FLAIR MR image.
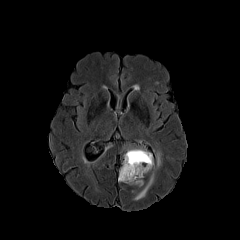
T1-weighted magnetic resonance.
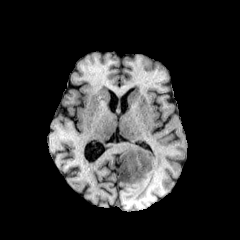
Post-contrast T1-weighted magnetic resonance.
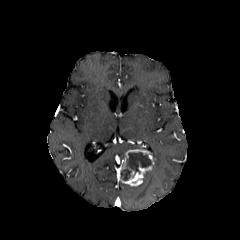
T2-weighted magnetic resonance.
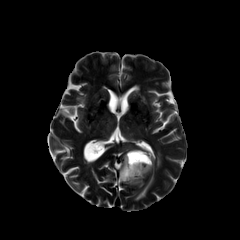
240x240 | Head
Non-enhancing tumor core: (127, 151, 152, 173), (121, 168, 131, 181).
Enhancing tumor: (118, 148, 154, 186).
Edema: (135, 173, 154, 200), (155, 151, 160, 167).